Head | 240x240 | Slice index 76
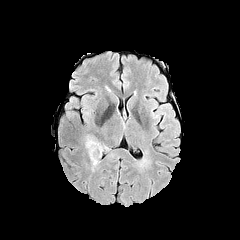
FLAIR MR image.
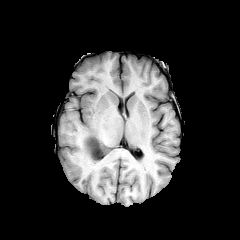
T1-weighted MRI of the same slice.
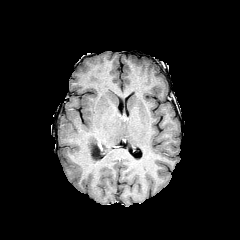
Same slice, post-contrast T1-weighted MR image.
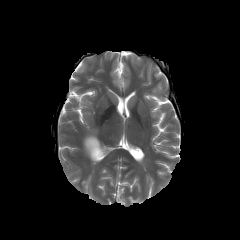
Same slice, T2-weighted magnetic resonance.
The non-enhancing tumor core is bounded by bbox(92, 143, 104, 158). The edema appears at bbox(84, 135, 100, 165).